Slice 172/733. Pelvis. CT slice. 512x512. 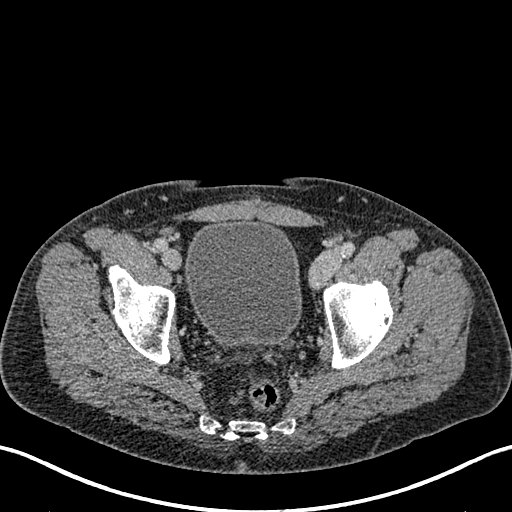
The urinary bladder is bounded by {"x1": 185, "y1": 218, "x2": 301, "y2": 347}.